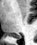
MRI slice

Segmented structures:
* posterior hippocampus: (x1=14, y1=36, x2=20, y2=38)